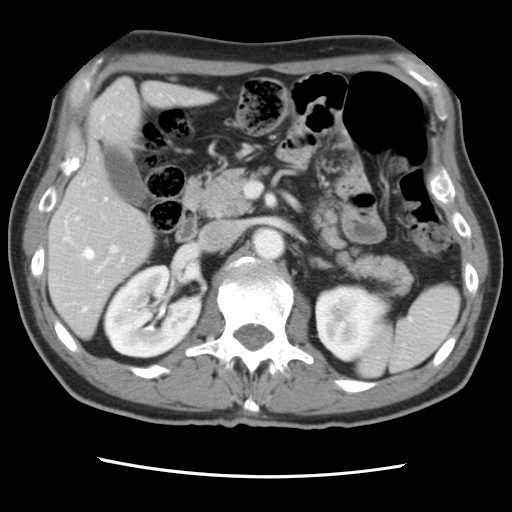

CT slice; Liver

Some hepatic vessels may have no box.
hepatic vessel: box=[67, 227, 67, 230]; box=[83, 307, 86, 310]; box=[111, 246, 116, 251]; box=[98, 285, 100, 288]; box=[101, 261, 106, 267]; box=[84, 248, 93, 258]; box=[105, 198, 106, 200]; box=[102, 116, 103, 119]; box=[64, 235, 69, 240]; box=[122, 258, 124, 261]; box=[83, 182, 84, 184]; box=[76, 217, 79, 219]